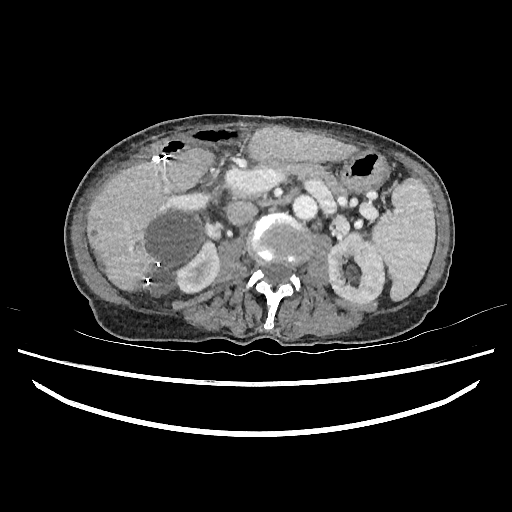

Abdomen | Image size 512x512 | CT

Kidney: bbox=[328, 233, 384, 304]; bbox=[206, 223, 219, 237]; bbox=[177, 242, 219, 292].
Liver lesion: bbox=[144, 210, 203, 295].
Liver: bbox=[248, 127, 355, 162]; bbox=[88, 148, 213, 291].